Computed tomography; 512x512; Slice 422 of 908
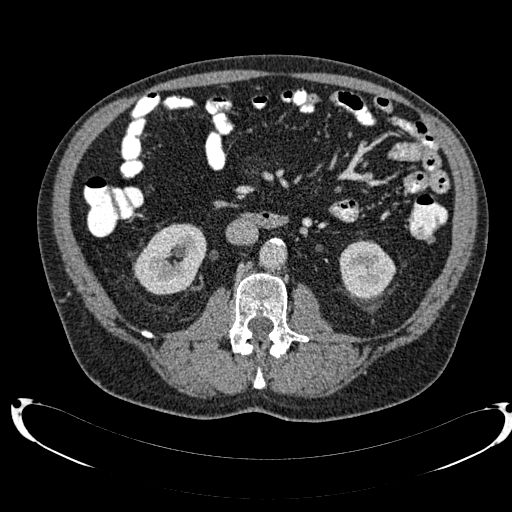

Kidney: box=[339, 241, 395, 300]; box=[133, 224, 206, 294].